Slice 427/845 | Field of view 472 mm wide, 0.80 mm slice spacing | CT slice | Abdomen

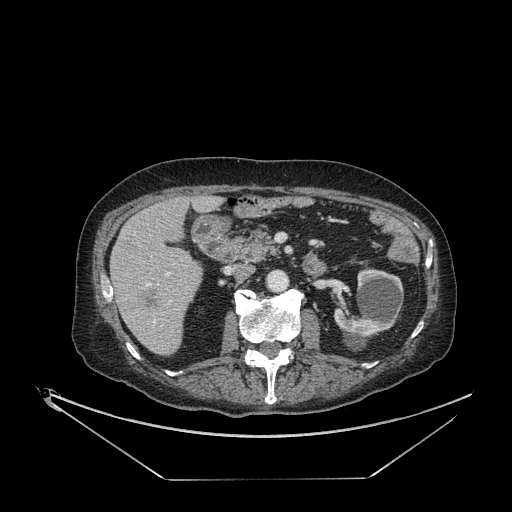 Focal liver lesion: {"x1": 140, "y1": 289, "x2": 158, "y2": 312}, {"x1": 122, "y1": 237, "x2": 137, "y2": 253}.
Kidney: {"x1": 358, "y1": 269, "x2": 402, "y2": 291}, {"x1": 334, "y1": 308, "x2": 394, "y2": 336}, {"x1": 321, "y1": 279, "x2": 349, "y2": 308}.
Liver: {"x1": 110, "y1": 196, "x2": 223, "y2": 355}.